FLAIR MR image.
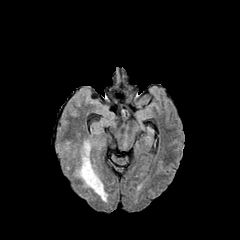
T1-weighted MRI.
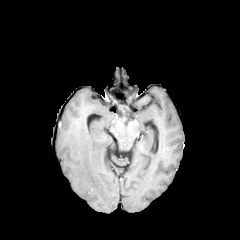
Post-contrast T1-weighted MR.
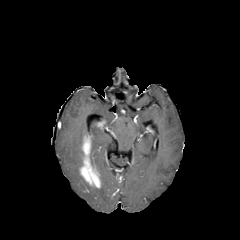
T2-weighted MRI.
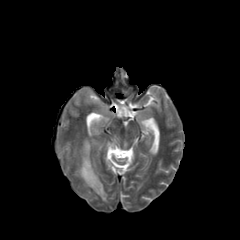
edema:
  - (76, 148, 108, 202)
  - (90, 125, 101, 137)
enhancing_tumor:
  - (80, 135, 100, 187)